240x240 | Brain | Slice index 110
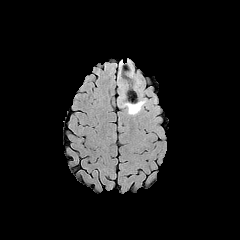
FLAIR MR image.
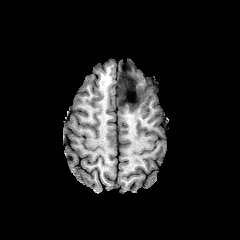
Same slice, T1-weighted MR image.
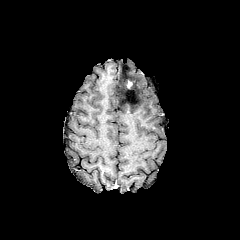
Post-contrast T1-weighted MR of the same slice.
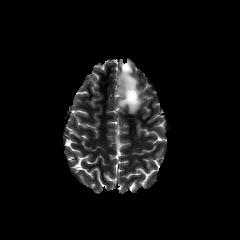
Same slice, T2-weighted magnetic resonance.
{"edema": ["117:60:146:115", "117:72:122:89"], "non-enhancing_tumor_core": ["118:71:137:104"]}